Slice index 51, Computed tomography 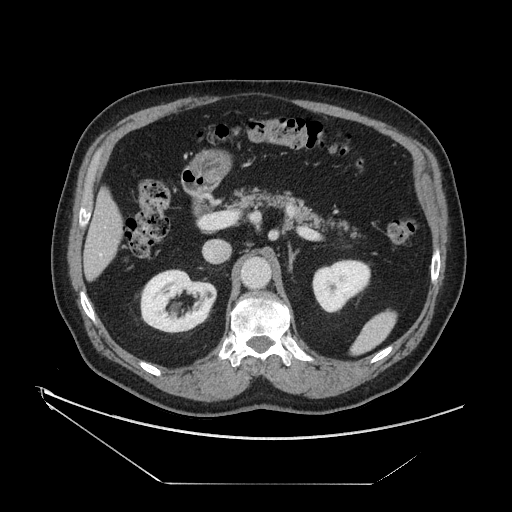

Pancreas = x1=225, y1=187, x2=363, y2=239.